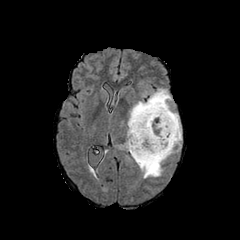
FLAIR MR.
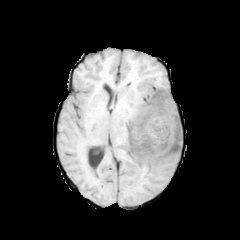
T1-weighted magnetic resonance of the same slice.
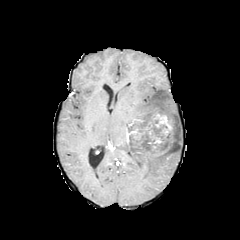
Same slice, post-contrast T1-weighted MR image.
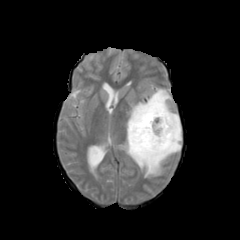
T2-weighted magnetic resonance.
240x240 px, Brain
<segmentation>
  <edema>(x1=120, y1=88, x2=181, y2=177)</edema>
  <non-enhancing_tumor_core>(x1=127, y1=99, x2=179, y2=159)</non-enhancing_tumor_core>
  <enhancing_tumor>(x1=152, y1=137, x2=162, y2=144), (x1=127, y1=127, x2=149, y2=142), (x1=156, y1=113, x2=172, y2=135)</enhancing_tumor>
</segmentation>